MRI. Medial temporal lobe.

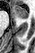 • anterior hippocampus: [x1=13, y1=6, x2=27, y2=19]